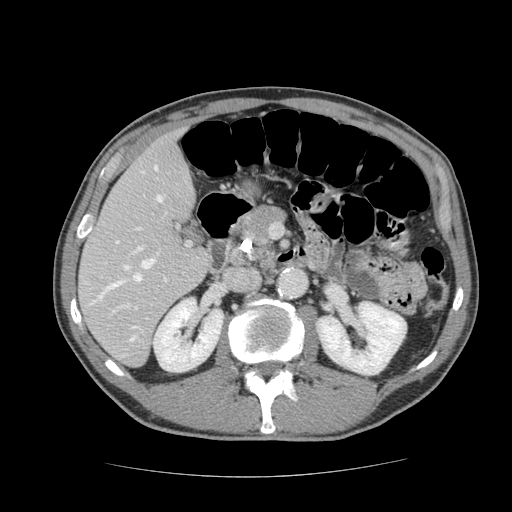
CT image, 512x512
Pancreatic tumor = box(244, 206, 279, 234).
Pancreas = box(228, 204, 288, 264).